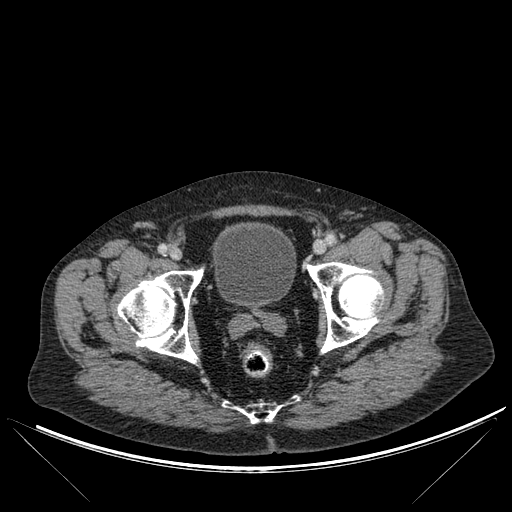 CT scan slice
Urinary bladder = 212 222 296 305.
Bone = 264 404 280 419, 222 401 231 407, 306 262 382 352, 235 405 258 422, 117 269 203 363.